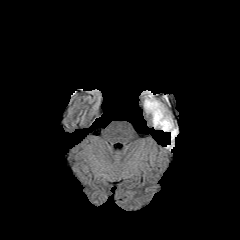
FLAIR MR.
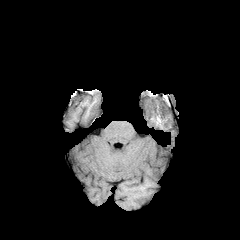
T1-weighted MRI.
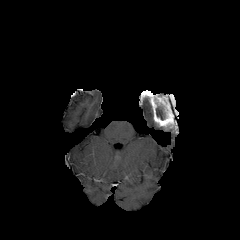
Post-contrast T1-weighted MR.
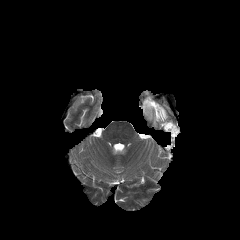
T2-weighted MR.
Image size 240x240
<segmentation>
  <enhancing_tumor>(141, 93, 177, 131)</enhancing_tumor>
  <non-enhancing_tumor_core>(156, 95, 169, 109)</non-enhancing_tumor_core>
  <edema>(167, 130, 178, 145), (141, 100, 151, 116)</edema>
</segmentation>